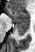
MR | 35x52
<segmentation>
  <posterior_hippocampus>box(14, 24, 29, 37)</posterior_hippocampus>
  <anterior_hippocampus>box(6, 8, 29, 23)</anterior_hippocampus>
</segmentation>